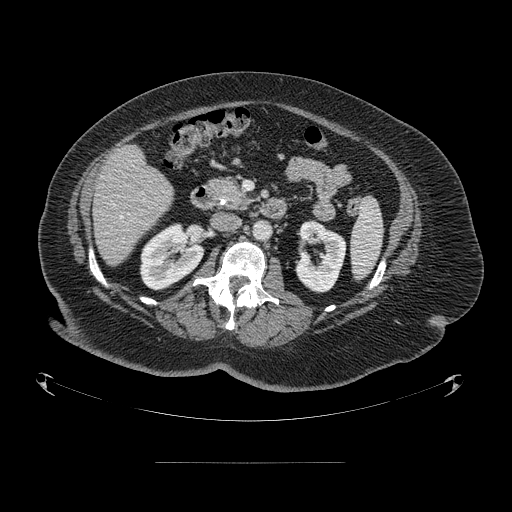

CT
Annotated regions:
* pancreas: 209,177,252,210